Image size 512x512 | CT | Field of view 340x340 mm
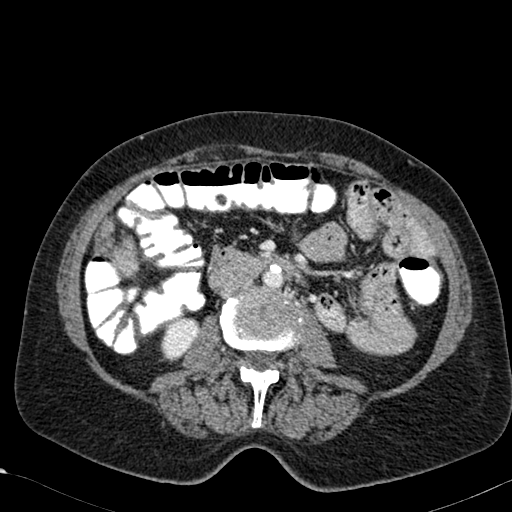 Segmented structures:
- kidney: (358,335,367,344), (162,312,203,359)
- liver: (115,241,137,275)